CT scan slice | Abdomen | Field of view 382x382 mm

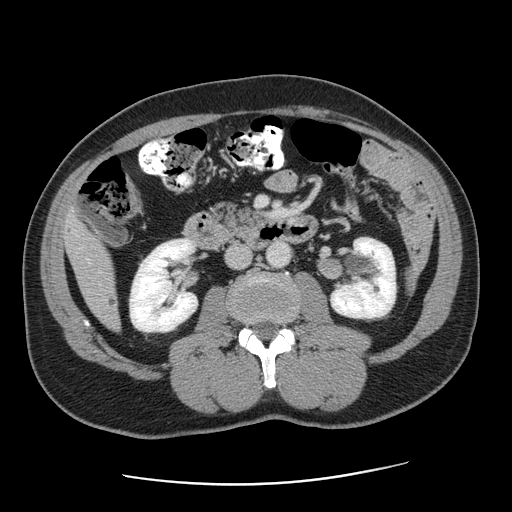
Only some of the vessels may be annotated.
liver tumor: (x1=105, y1=294, x2=117, y2=308)